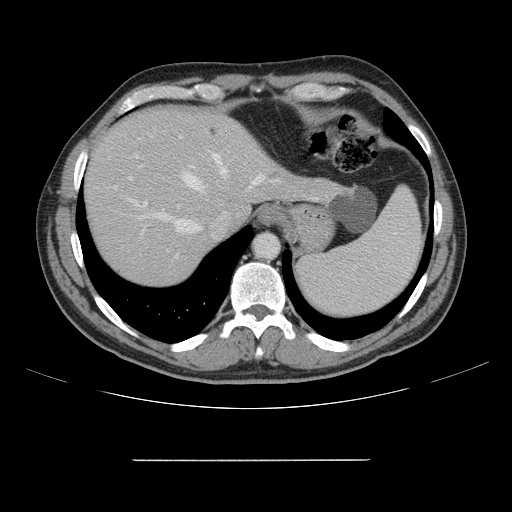
CT slice

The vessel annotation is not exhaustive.
Liver tumor = 209 127 216 136.
Hepatic vessel = 190 166 194 167, 154 210 170 219, 247 175 263 190, 135 155 138 157, 183 173 204 191, 141 225 145 235, 176 220 200 231, 271 180 277 181, 179 136 181 137, 128 199 146 207, 129 177 132 179, 138 217 142 218, 211 153 225 174.